Field of view 386x386 mm, Abdomen, Computed tomography 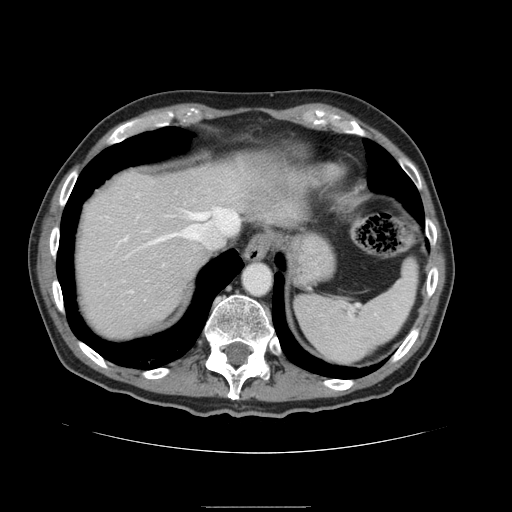 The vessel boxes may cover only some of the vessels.
hepatic vessel: 153 235 171 241, 177 207 238 249